Liver; CT slice; 512x512 px

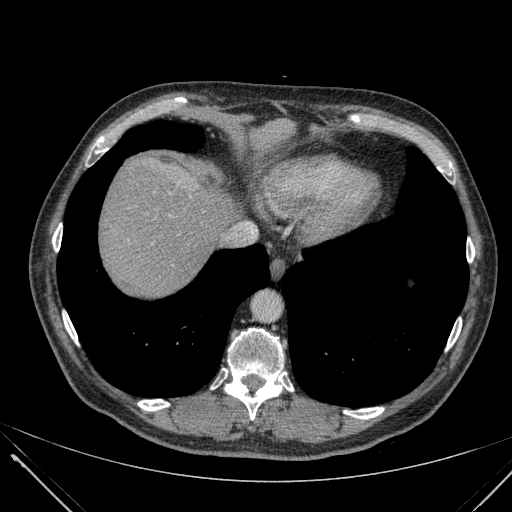
Segmented structures:
- liver: <bbox>100, 155, 239, 296</bbox>, <bbox>247, 119, 294, 148</bbox>